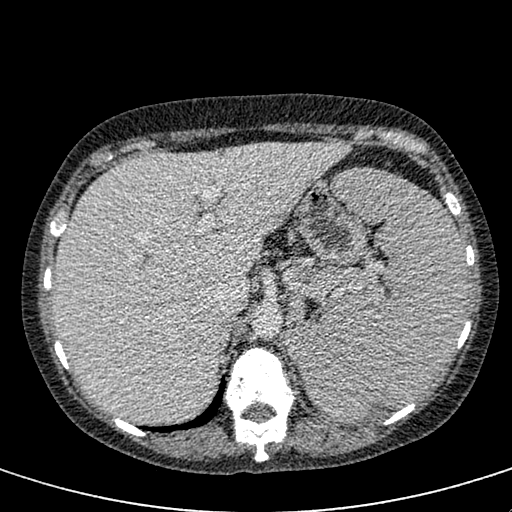
CT, Abdomen

liver: (52, 143, 349, 422)